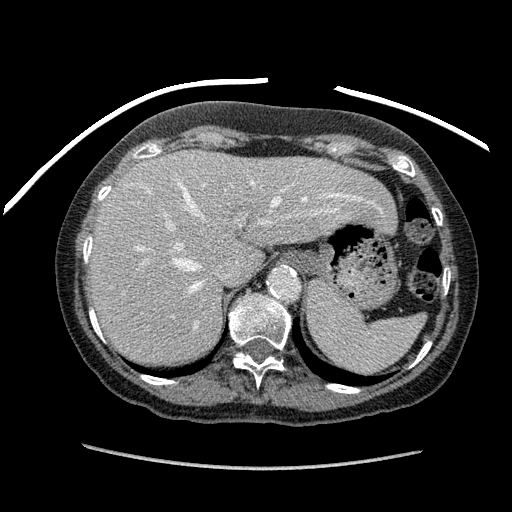 CT scan slice
Liver: box=[90, 150, 395, 364].